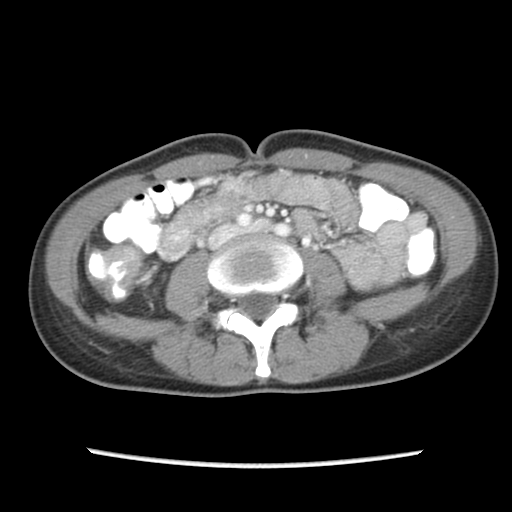 CT slice; 512x512 px

- colon tumor: 84, 245, 139, 301